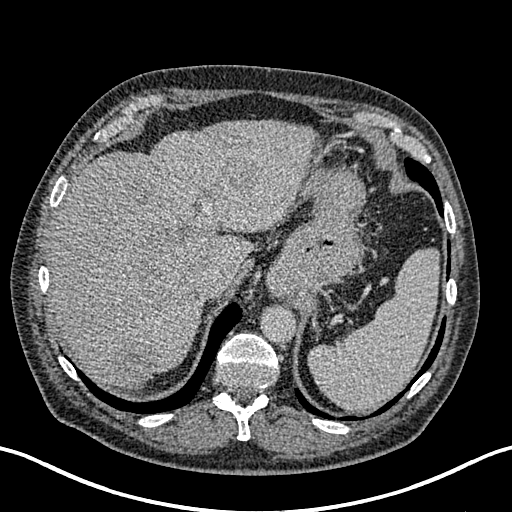
CT.

liver:
  - 50, 120, 315, 387
focal_liver_lesion:
  - 133, 221, 213, 309
  - 225, 156, 260, 188
  - 189, 206, 203, 217
  - 117, 344, 163, 377
  - 198, 186, 214, 203